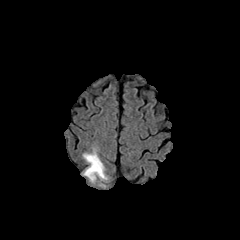
FLAIR MR image.
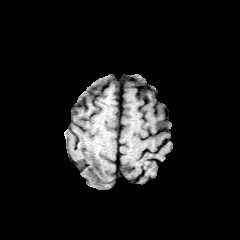
T1-weighted MR.
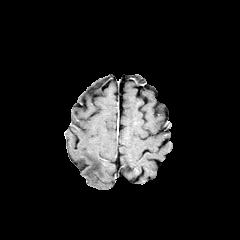
Post-contrast T1-weighted MR of the same slice.
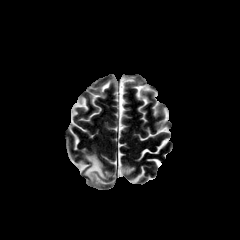
Same slice, T2-weighted MRI.
The edema is bounded by box(82, 147, 110, 187).